240x240; Slice 56 of 155; Brain
FLAIR MRI.
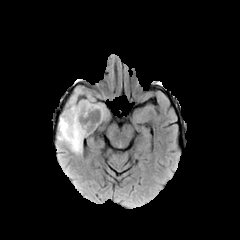
T1-weighted MRI.
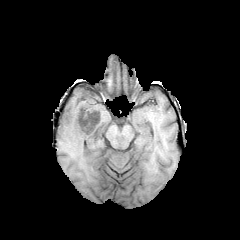
Post-contrast T1-weighted MR.
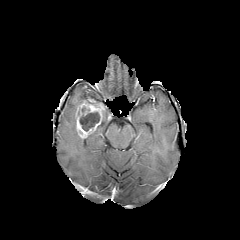
T2-weighted MR.
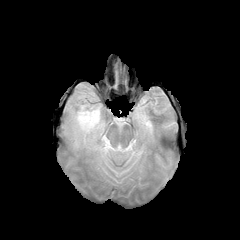
edema:
  - (x1=101, y1=104, x2=107, y2=123)
  - (x1=59, y1=92, x2=93, y2=155)
non-enhancing_tumor_core:
  - (x1=78, y1=107, x2=104, y2=131)
  - (x1=85, y1=99, x2=100, y2=105)
enhancing_tumor:
  - (x1=76, y1=101, x2=102, y2=137)